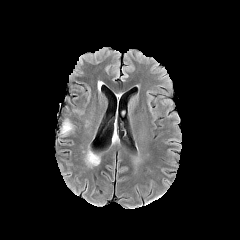
FLAIR MR.
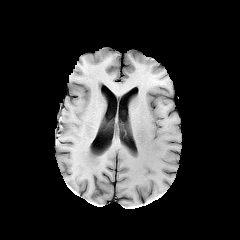
Same slice, T1-weighted MR.
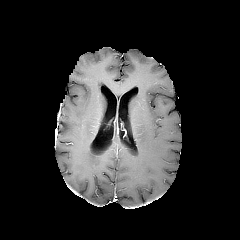
Post-contrast T1-weighted magnetic resonance.
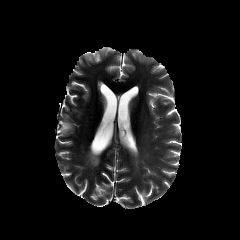
T2-weighted MR image of the same slice.
Brain; 240x240 px
* edema: (60, 122, 71, 133), (86, 150, 100, 165)